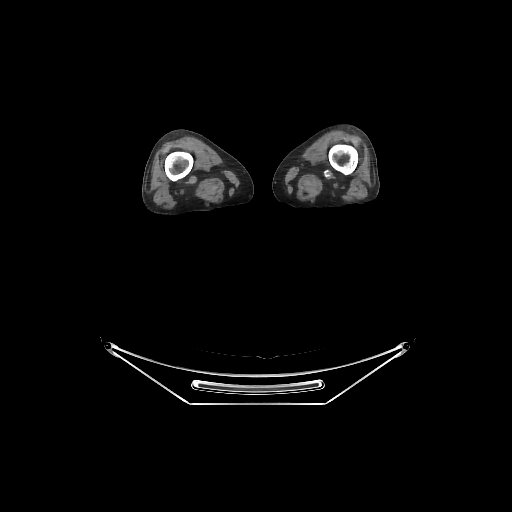
CT slice, 512x512
2 bone regions are bounded by (x1=165, y1=152, x2=193, y2=180), (x1=329, y1=145, x2=357, y2=174).